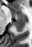
Magnetic resonance; Medial temporal lobe
Anterior hippocampus at 12,12,25,18.
Posterior hippocampus at 13,19,25,31.